512x512; Computed tomography 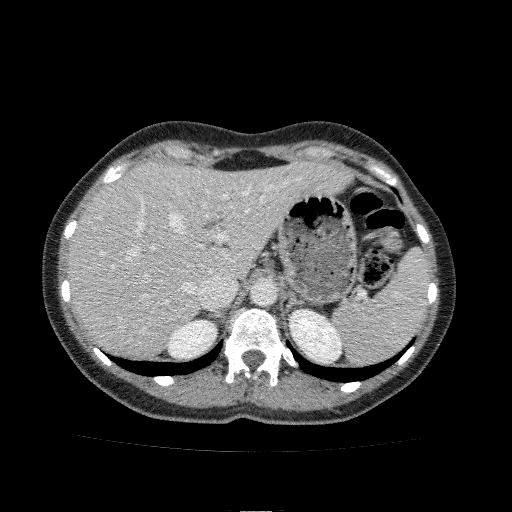 Segmented structures:
• liver: rect(67, 159, 348, 355)
• kidney: rect(290, 310, 341, 362); rect(167, 320, 216, 358)